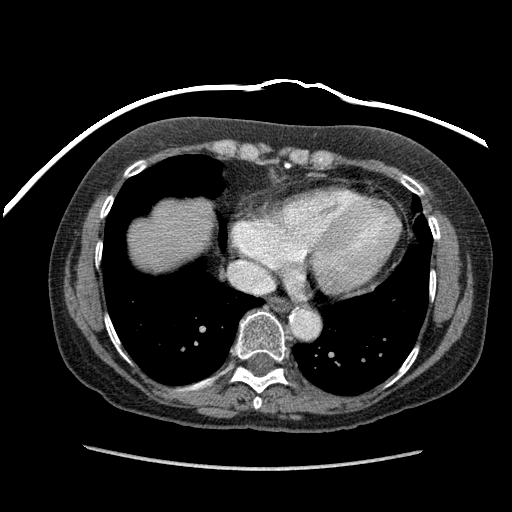 Image size 512x512; Liver; CT slice

Liver = x1=131 y1=202 x2=211 y2=270.